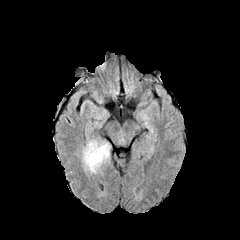
FLAIR MR.
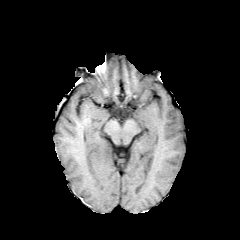
Same slice, T1-weighted magnetic resonance.
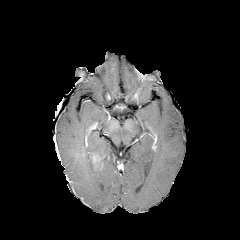
Post-contrast T1-weighted MR of the same slice.
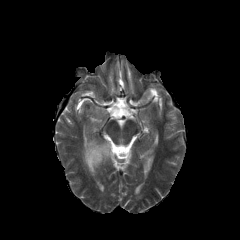
T2-weighted MR.
Head
The edema appears at (79,138,111,175). The enhancing tumor appears at (90,152,105,167).